512x512 px. CT. Abdomen. Slice 7/132. 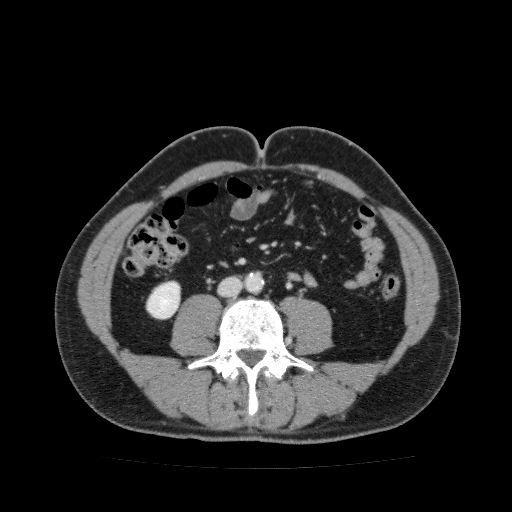

Kidney = l=147, t=281, r=179, b=318.